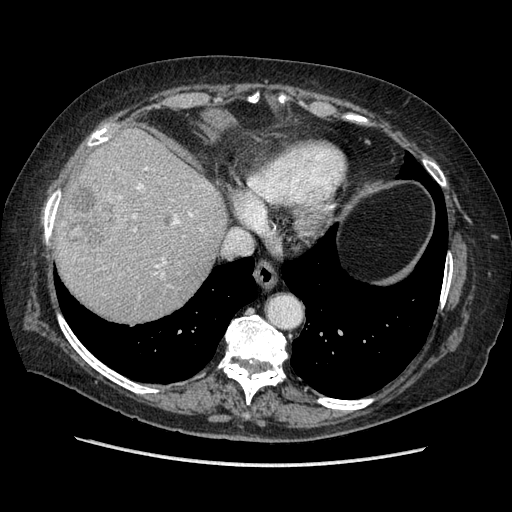
Abdomen. CT slice. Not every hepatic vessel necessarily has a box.
Hepatic vessel at l=162, t=259, r=164, b=262; l=135, t=182, r=141, b=187; l=157, t=263, r=163, b=270; l=172, t=218, r=178, b=222; l=133, t=215, r=135, b=217.
Liver tumor at l=59, t=181, r=115, b=249.